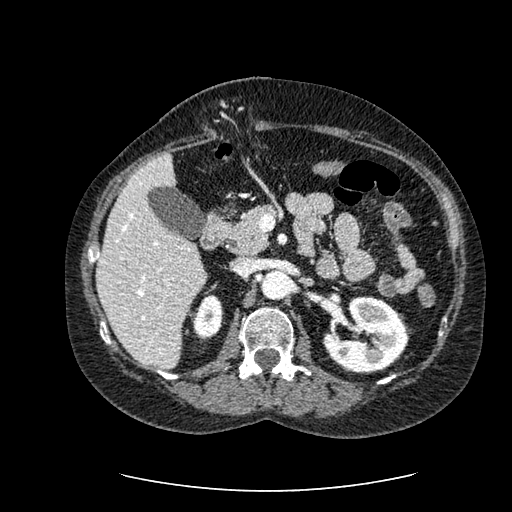
CT image
The liver is at 96:156:205:368. 2 kidney regions appear at 194:295:221:337, 324:297:407:371.